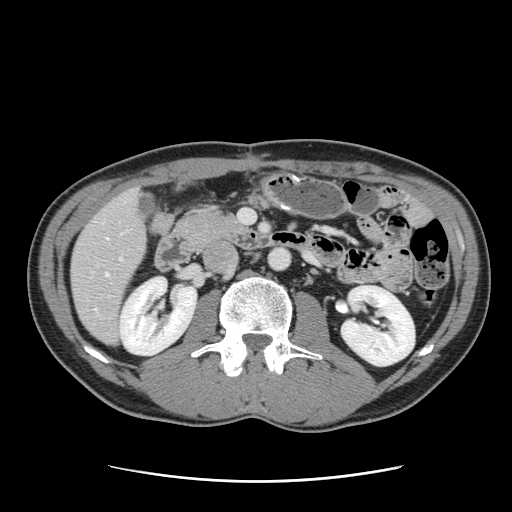 CT slice. Image size 512x512.
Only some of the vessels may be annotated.
Hepatic vessel = x1=120, y1=232, x2=122, y2=233; x1=106, y1=237, x2=107, y2=239; x1=95, y1=308, x2=96, y2=310; x1=105, y1=273, x2=108, y2=275; x1=108, y1=295, x2=109, y2=296; x1=118, y1=257, x2=121, y2=260.